Image width 339 mm; Pelvis; CT slice; Slice 77 of 696

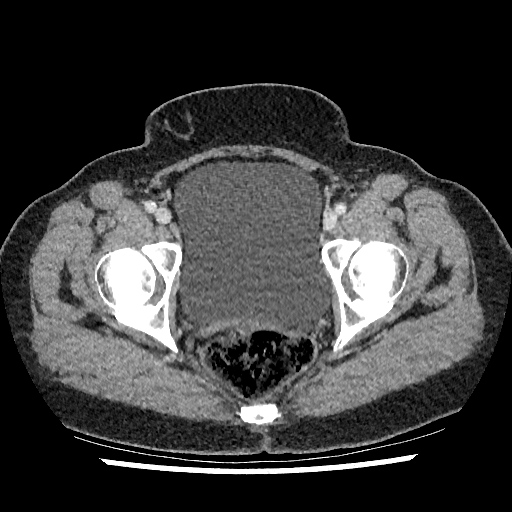 The urinary bladder lies within (174,161,332,332).